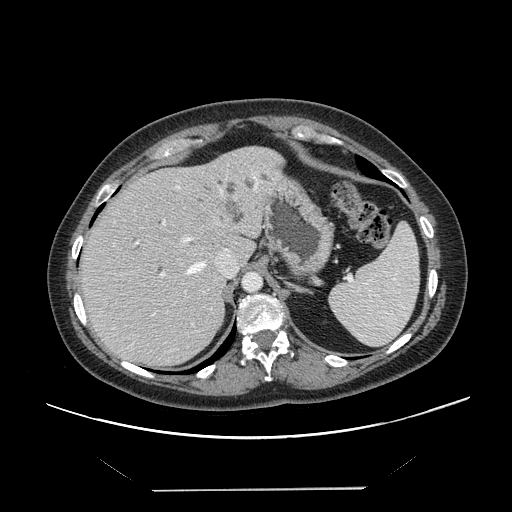 Abdomen, CT scan slice
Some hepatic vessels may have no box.
hepatic_vessel:
  - 161, 273, 164, 276
  - 185, 260, 207, 274
  - 181, 236, 192, 244
  - 214, 249, 237, 277
  - 162, 220, 165, 225
  - 136, 241, 138, 243
  - 218, 186, 223, 196
  - 249, 175, 262, 191